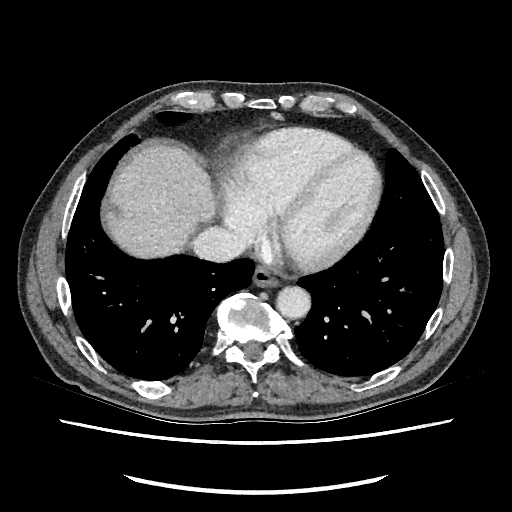

CT image.

Segmented structures:
- liver: (108, 147, 219, 256)
- focal liver lesion: (112, 205, 120, 216)